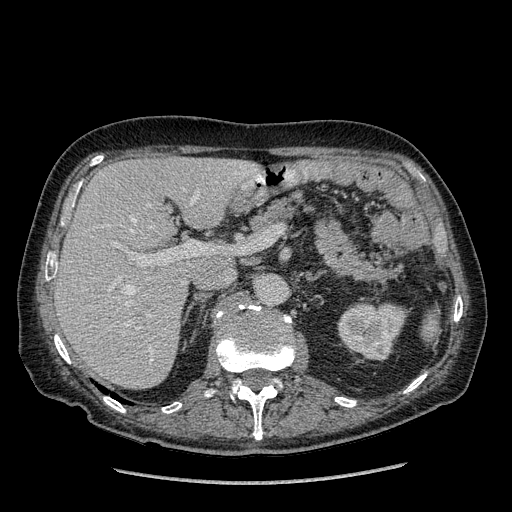 Image size 512x512, Computed tomography
Kidney = rect(338, 303, 406, 360).
Liver = rect(55, 157, 257, 389).